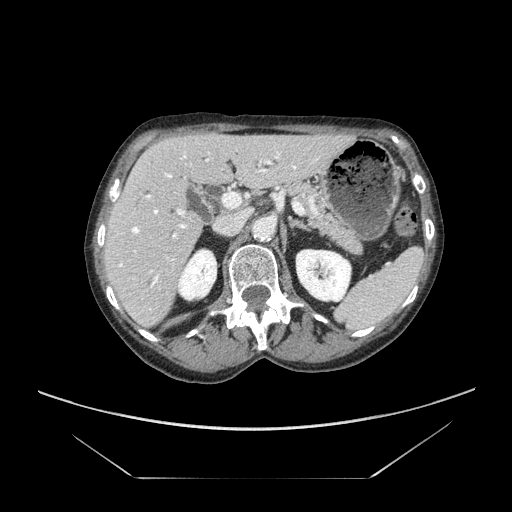 Abdomen, Computed tomography
The pancreas is at (x1=275, y1=182, x2=365, y2=259).